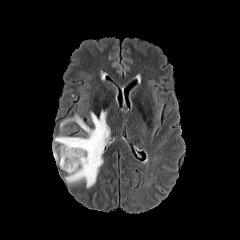
FLAIR MR image.
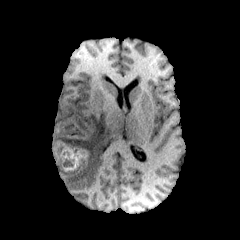
T1-weighted MRI.
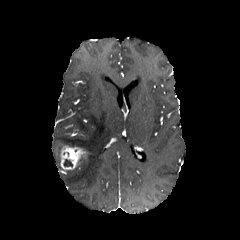
Post-contrast T1-weighted magnetic resonance.
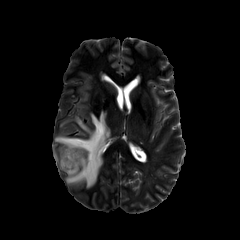
T2-weighted magnetic resonance.
The enhancing tumor is bounded by l=60, t=145, r=86, b=170. 2 non-enhancing tumor core regions are located at l=77, t=152, r=88, b=166; l=64, t=159, r=73, b=167. The edema appears at l=53, t=111, r=110, b=188.